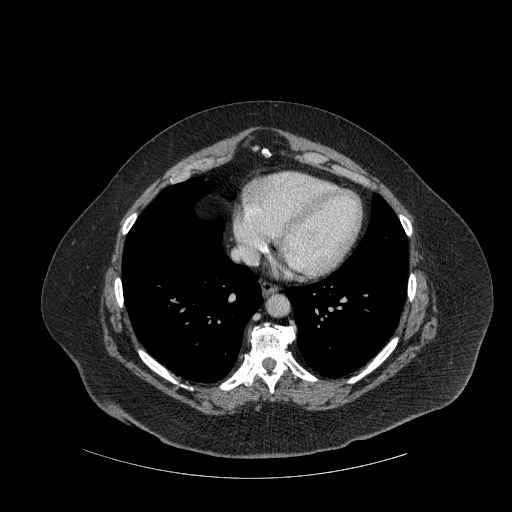
512x512 px. CT slice. Thorax.

7 bone regions are located at (x1=220, y1=323, x2=316, y2=392), (x1=400, y1=215, x2=411, y2=235), (x1=408, y1=274, x2=416, y2=300), (x1=115, y1=278, x2=123, y2=306), (x1=122, y1=214, x2=136, y2=233), (x1=349, y1=338, x2=397, y2=382), (x1=139, y1=350, x2=177, y2=383). 2 lung regions appear at (x1=287, y1=194, x2=407, y2=376), (x1=122, y1=177, x2=261, y2=382).